Brain
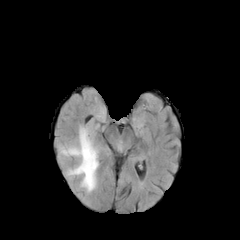
FLAIR MRI.
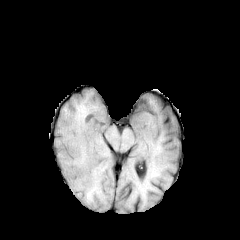
T1-weighted MR.
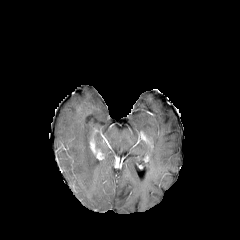
Same slice, post-contrast T1-weighted magnetic resonance.
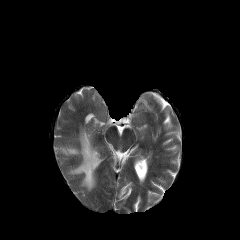
T2-weighted MR of the same slice.
The edema lies within <bbox>60, 128, 98, 191</bbox>.